CT scan slice
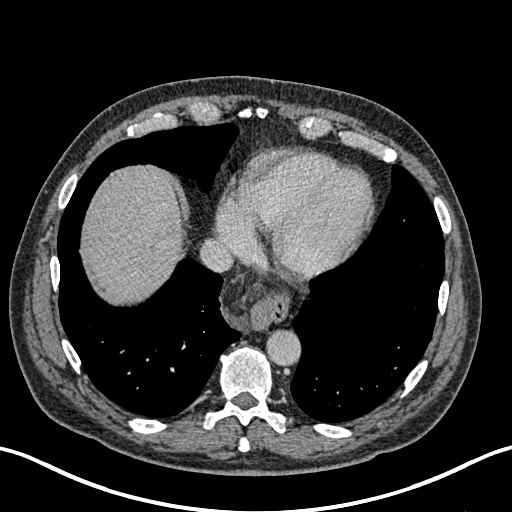 Liver — [82,165,181,304].